Slice 28/110. 512x512 px. Field of view 366 mm wide, 4.00 mm slice spacing. CT slice.
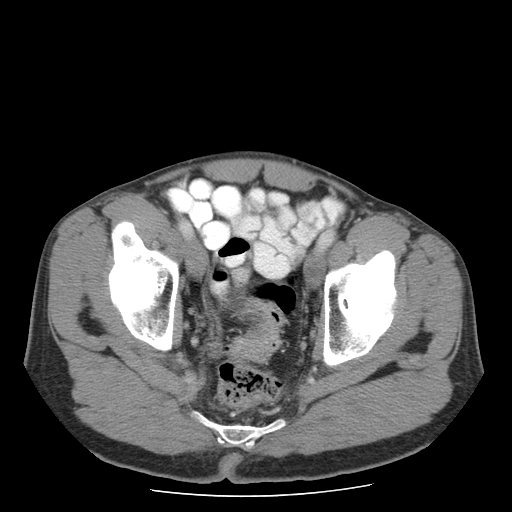
Findings:
- colon tumor: box=[231, 301, 285, 361]